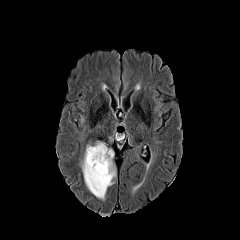
FLAIR MRI.
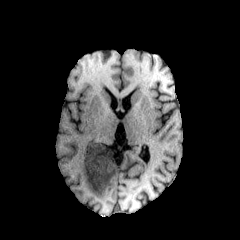
T1-weighted MR.
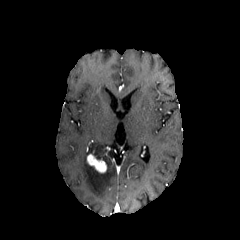
Same slice, post-contrast T1-weighted magnetic resonance.
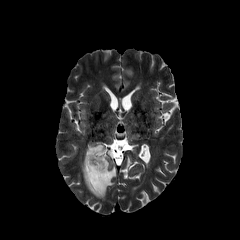
T2-weighted magnetic resonance.
Non-enhancing tumor core — 94,147,111,161.
Edema — 79,141,116,200.
Enhancing tumor — 86,150,107,173.